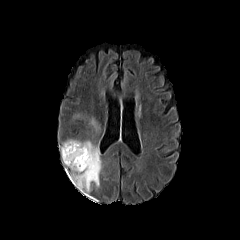
FLAIR MRI.
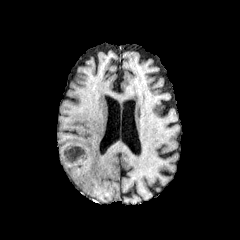
Same slice, T1-weighted MR image.
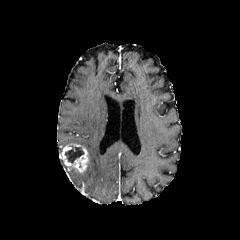
Post-contrast T1-weighted MR image.
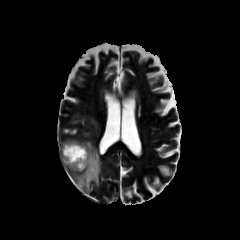
T2-weighted MR image.
Head. 240x240 px.
Enhancing tumor — [x1=61, y1=143, x2=89, y2=173].
Edema — [x1=61, y1=138, x2=102, y2=194], [x1=72, y1=113, x2=100, y2=133].
Non-enhancing tumor core — [x1=64, y1=145, x2=83, y2=163].